CT scan slice; Slice index 29 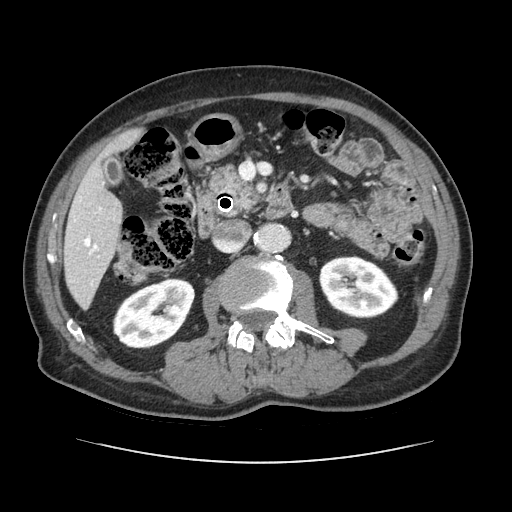
The pancreas appears at [210, 166, 258, 213].